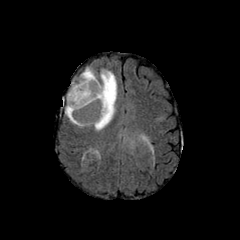
FLAIR MR.
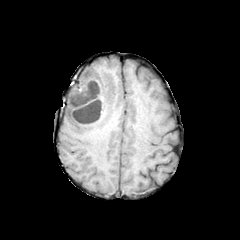
Same slice, T1-weighted magnetic resonance.
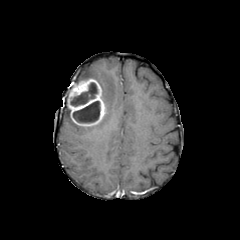
Same slice, post-contrast T1-weighted MRI.
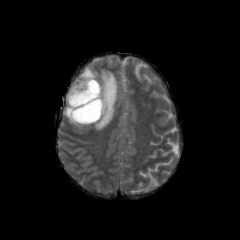
T2-weighted MR.
Brain
enhancing_tumor:
  - (left=68, top=79, right=105, bottom=125)
non-enhancing_tumor_core:
  - (left=70, top=82, right=98, bottom=106)
  - (left=72, top=101, right=100, bottom=123)
edema:
  - (left=74, top=67, right=117, bottom=130)
  - (left=65, top=106, right=83, bottom=126)